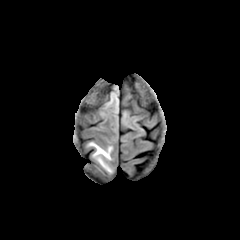
FLAIR magnetic resonance.
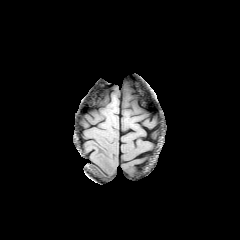
Same slice, T1-weighted magnetic resonance.
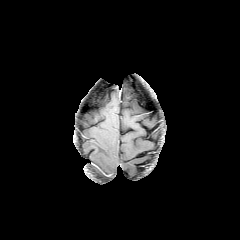
Post-contrast T1-weighted magnetic resonance.
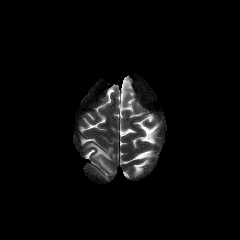
Same slice, T2-weighted MR.
240x240 px.
Edema at [x1=89, y1=142, x2=112, y2=172].